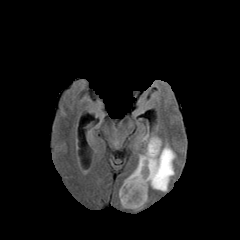
FLAIR MR image.
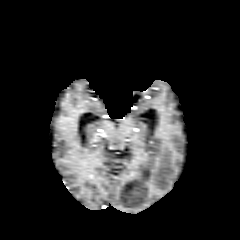
T1-weighted MRI.
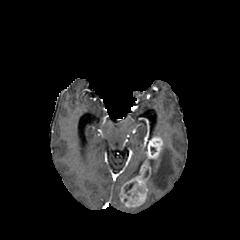
Post-contrast T1-weighted MR of the same slice.
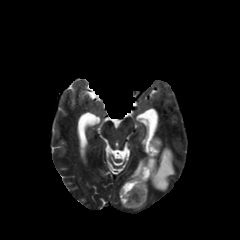
T2-weighted MRI of the same slice.
240x240
Findings:
- non-enhancing tumor core: 124:183:133:195, 148:159:157:167
- enhancing tumor: 119:137:162:208
- edema: 149:146:174:191, 126:155:146:179